Field of view 500x500 mm; CT slice; 512x512 px

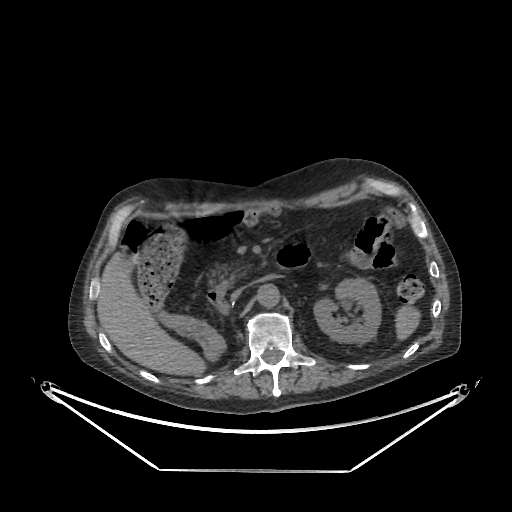

Segmented structures:
* liver: 96:253:205:376
* kidney: 313:278:381:343